512x512 px | CT scan slice | Slice index 60 | Lower abdomen
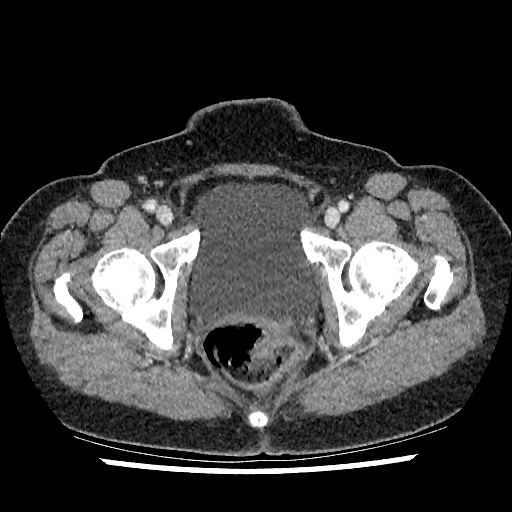
Urinary bladder — (left=189, top=183, right=322, bottom=326).